MR image. 320x320 px. Image width 400 mm. 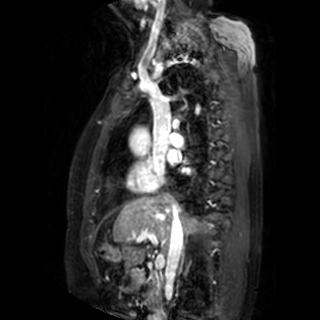 Left atrium = 168,150,176,164.